Liver, 512x512 px, CT 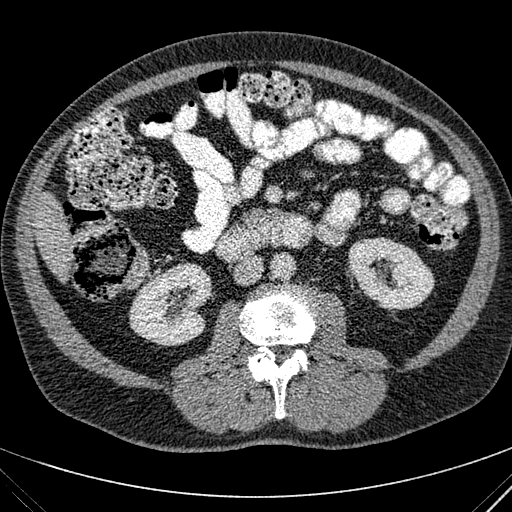

Kidney — 130:263:210:345, 349:237:434:309.
Liver — 36:192:68:282.